FLAIR MR image.
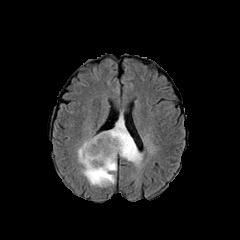
T1-weighted MR image.
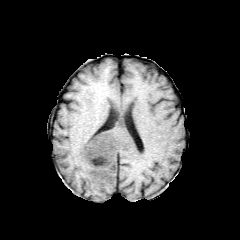
Post-contrast T1-weighted MR image.
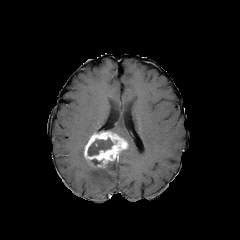
T2-weighted MR image.
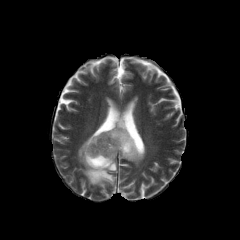
Brain.
2 edema regions appear at (x1=77, y1=138, x2=117, y2=187), (x1=110, y1=110, x2=144, y2=166). The non-enhancing tumor core is located at (x1=88, y1=138, x2=112, y2=155). The enhancing tumor lies within (x1=83, y1=130, x2=129, y2=168).